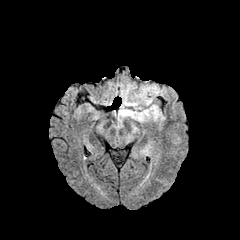
FLAIR magnetic resonance.
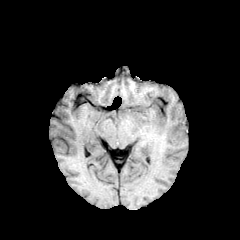
Same slice, T1-weighted MR image.
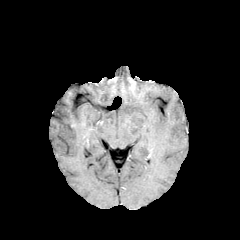
Post-contrast T1-weighted MRI.
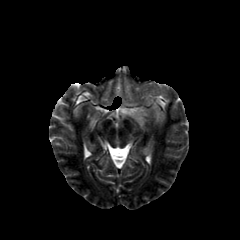
T2-weighted MRI of the same slice.
Edema: 142:88:157:108.